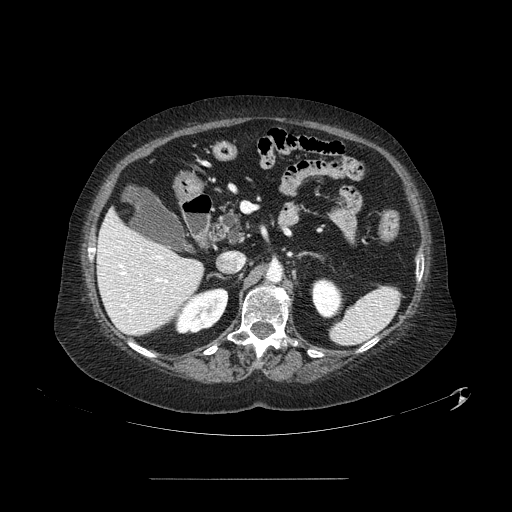 CT image

pancreas: 220,211,244,243